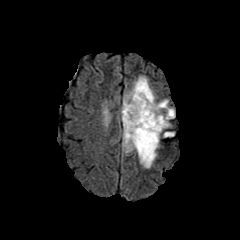
FLAIR MRI.
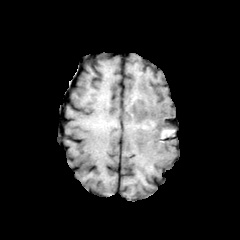
Same slice, T1-weighted MR image.
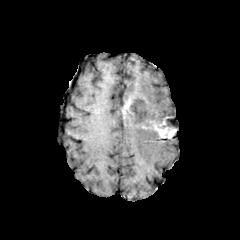
Same slice, post-contrast T1-weighted MRI.
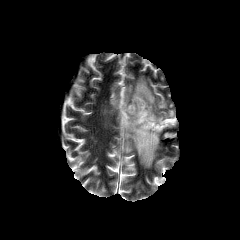
Same slice, T2-weighted MR.
240x240 px | Head
{"edema": ["122:76:175:133", "122:121:165:167"], "non-enhancing_tumor_core": ["128:94:162:131"], "enhancing_tumor": ["122:99:131:117", "152:118:167:133"]}